FLAIR MRI.
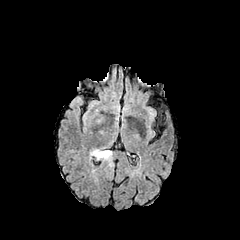
T1-weighted MR image.
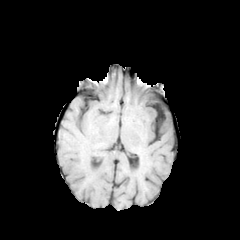
Post-contrast T1-weighted MRI.
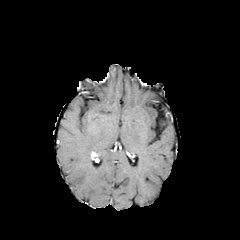
T2-weighted magnetic resonance.
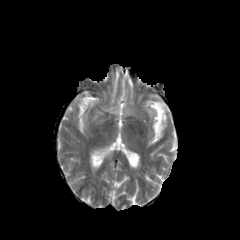
Head
The edema is located at 90:146:112:167.